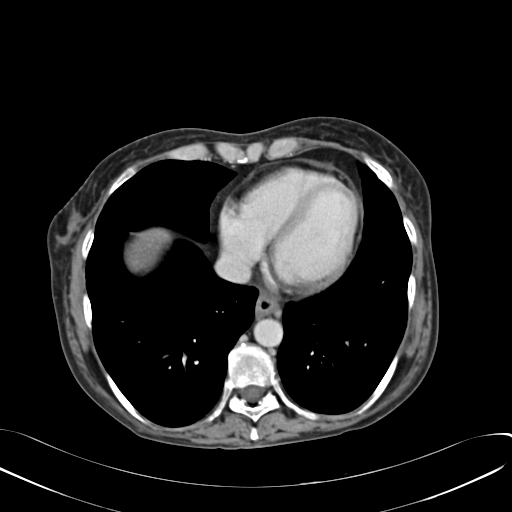
CT, 512x512

liver: (130,234,164,267)